Brain, 240x240
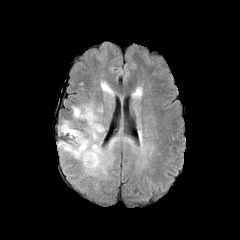
FLAIR MRI.
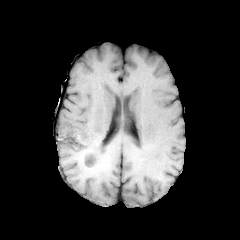
Same slice, T1-weighted MR image.
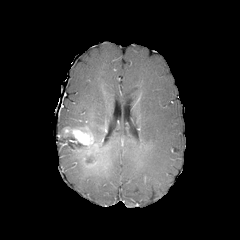
Same slice, post-contrast T1-weighted MR image.
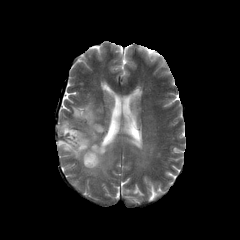
Same slice, T2-weighted MRI.
Edema — box=[57, 100, 119, 176]; box=[132, 88, 139, 99]; box=[98, 81, 115, 106].
Non-enhancing tumor core — box=[59, 128, 104, 168].
Enhancing tumor — box=[64, 126, 91, 145].